CT image, 512x512 px 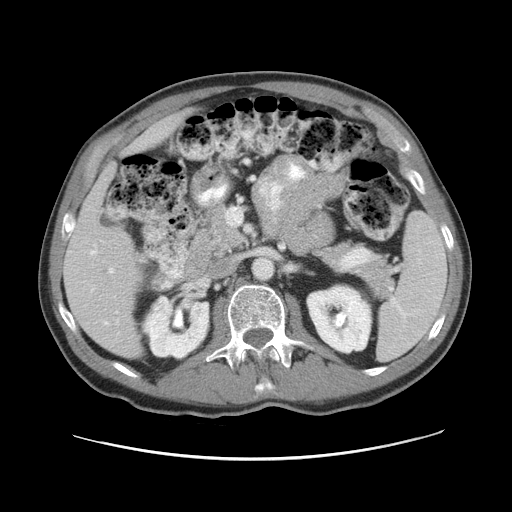

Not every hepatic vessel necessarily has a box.
5 hepatic vessel regions are located at (115,311,117,313), (90,244,96,254), (116,320,118,324), (109,269,113,272), (104,321,107,323).